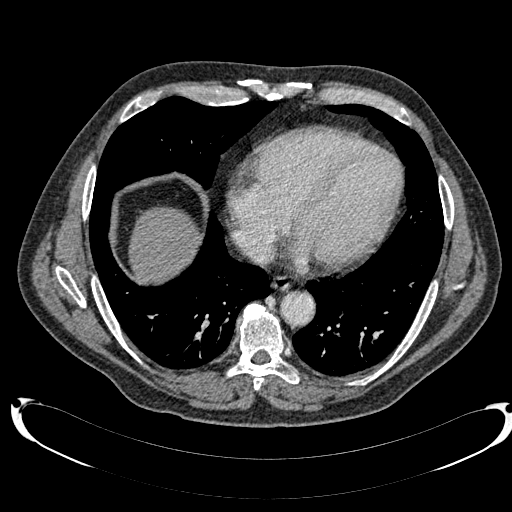 512x512 | Liver | Computed tomography

liver:
  - (x1=129, y1=208, x2=198, y2=281)